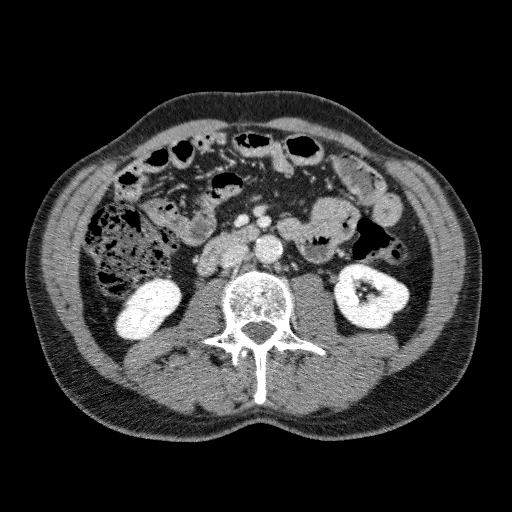

512x512; Abdomen; CT slice

Kidney at x1=335 y1=264 x2=407 y2=327, x1=117 y1=279 x2=180 y2=338.